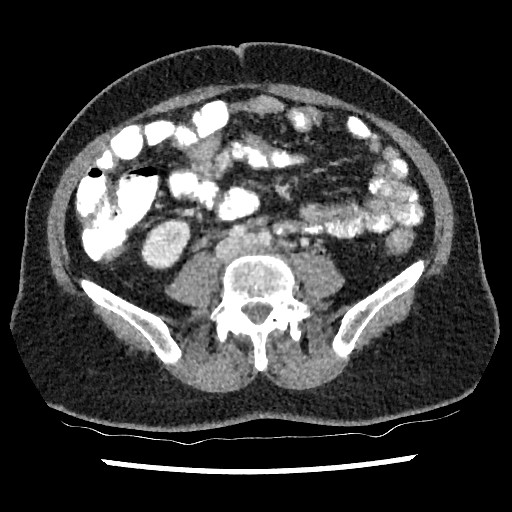 CT slice
kidney:
  - 143, 221, 188, 266